Abdomen, CT scan slice, Slice index 21, 512x512 px 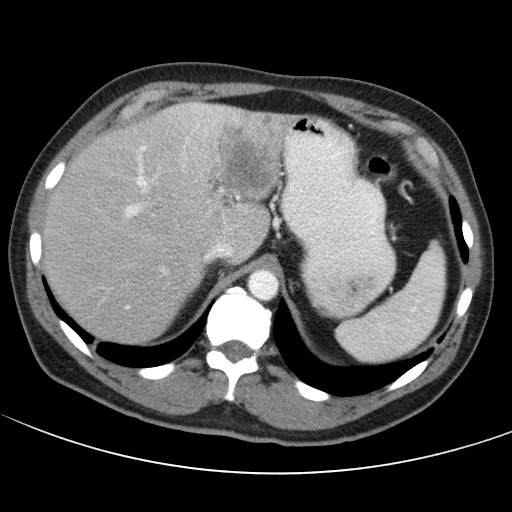
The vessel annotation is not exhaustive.
Hepatic vessel — 137, 177, 144, 191; 139, 165, 140, 170; 140, 148, 142, 151; 125, 205, 138, 215.
Liver tumor — 263, 116, 276, 136; 211, 123, 280, 202.